Brain; Image width 240 mm
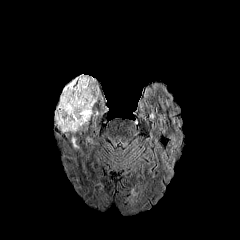
FLAIR MRI.
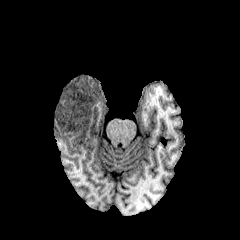
T1-weighted magnetic resonance.
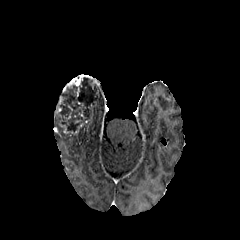
Post-contrast T1-weighted MR image.
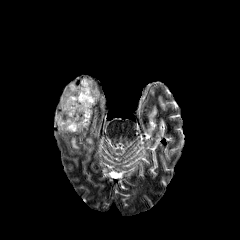
T2-weighted MR.
Enhancing tumor — box(63, 74, 92, 96).
Non-enhancing tumor core — box(54, 77, 102, 137); box(70, 133, 78, 147).